MRI; Image width 34 mm 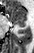
{"posterior_hippocampus": ["<box>15,23,24,27</box>"], "anterior_hippocampus": ["<box>6,6,26,22</box>"]}